Slice 85 of 155, Image size 240x240
FLAIR magnetic resonance.
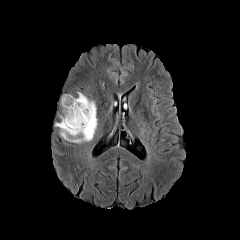
T1-weighted MRI.
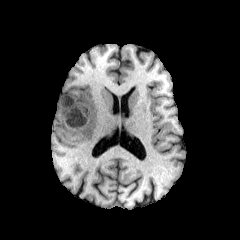
Post-contrast T1-weighted magnetic resonance.
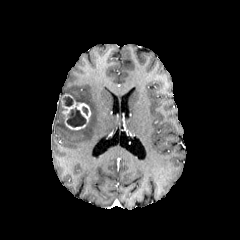
T2-weighted MR.
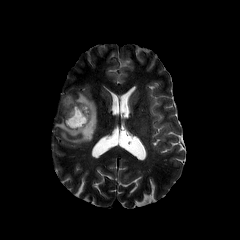
Enhancing tumor at [61, 94, 90, 129].
Non-enhancing tumor core at [63, 96, 73, 106], [67, 108, 85, 127].
Edema at [55, 92, 97, 143].